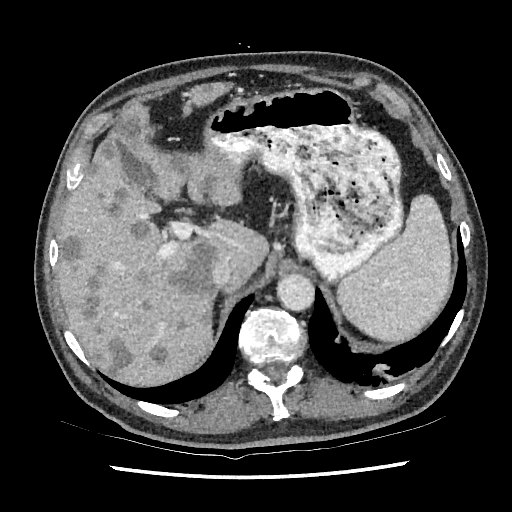 CT image

[15/18] hepatic lesion: [106,188,130,219], [139,297,152,310], [85,264,106,319], [150,344,167,364], [62,236,81,262], [129,221,150,242], [167,240,217,295], [198,173,218,195], [115,110,144,142], [85,162,99,180], [168,156,191,174], [199,306,211,326], [107,335,133,376], [100,135,115,161], [136,268,153,285] | liver: [110,103,239,205], [183,82,230,116], [58,142,268,385]